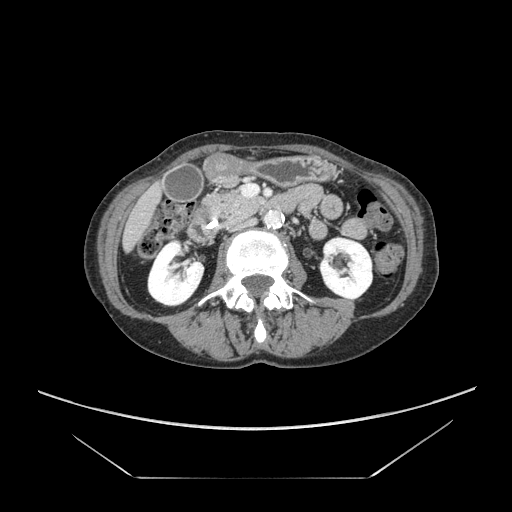
512x512 | CT
pancreatic_tumor:
  - (x1=197, y1=205, x2=212, y2=223)
pancreas:
  - (x1=200, y1=188, x2=268, y2=230)